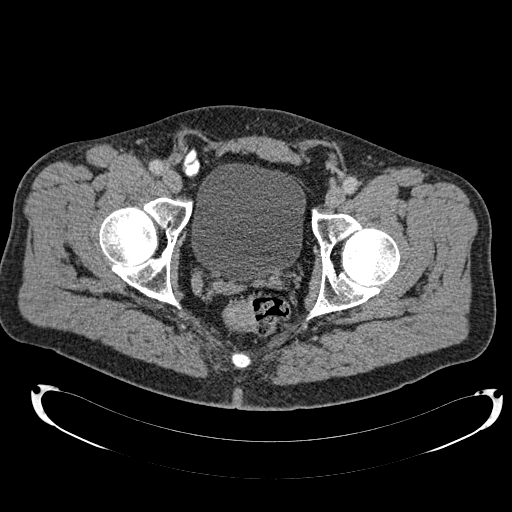

Pelvis. CT.
Urinary bladder: bounding box [191,163,305,282].